Brain | Slice index 46 | Field of view 240 mm wide, 1.00 mm slice spacing
FLAIR MR image.
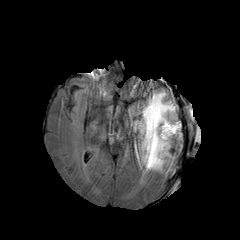
T1-weighted magnetic resonance.
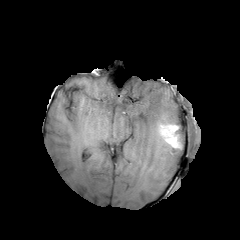
Post-contrast T1-weighted MR.
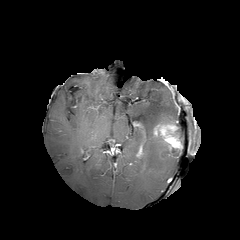
T2-weighted MRI.
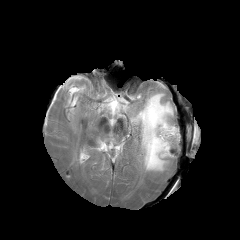
Findings:
* edema: box=[128, 89, 181, 172]
* non-enhancing tumor core: box=[172, 130, 180, 147]
* enhancing tumor: box=[154, 124, 177, 145]